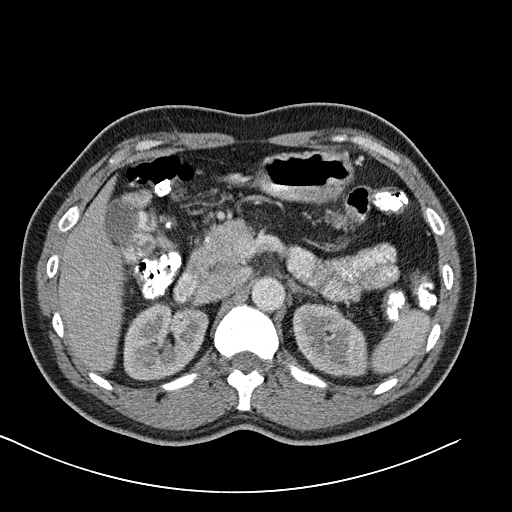
CT slice
Colon tumor — <bbox>327, 213, 346, 227</bbox>, <bbox>347, 209, 361, 223</bbox>.